512x512 px | CT scan slice

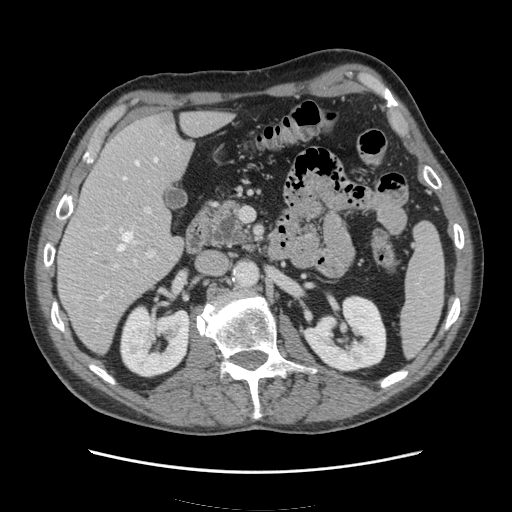 Spleen — x1=401, y1=224, x2=444, y2=355.